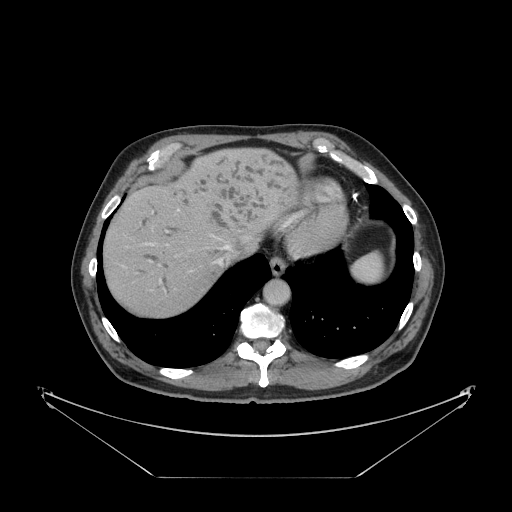

CT scan slice. Image size 512x512. Abdomen. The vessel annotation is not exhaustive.
4 hepatic vessel regions appear at [145, 244, 152, 245], [210, 234, 232, 266], [241, 236, 251, 241], [164, 244, 166, 245].